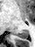
MR image | Medial temporal lobe
<segmentation>
  <posterior_hippocampus>16 30 28 38</posterior_hippocampus>
</segmentation>